Field of view 480x480 mm; CT image; Slice 140/288; Chest

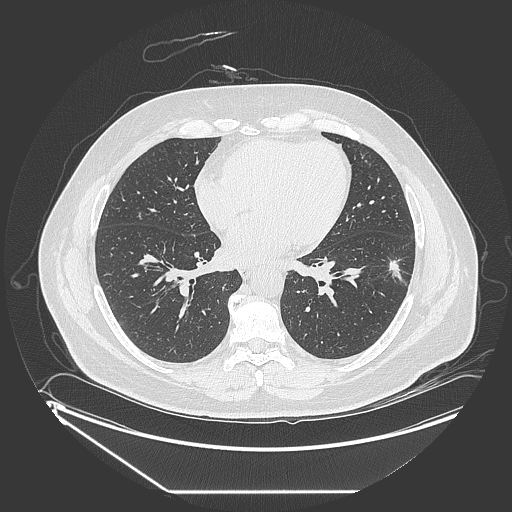
lung_tumor:
  - x1=389, y1=261, x2=400, y2=277